Slice index 15 | Liver | CT scan slice | Image size 512x512
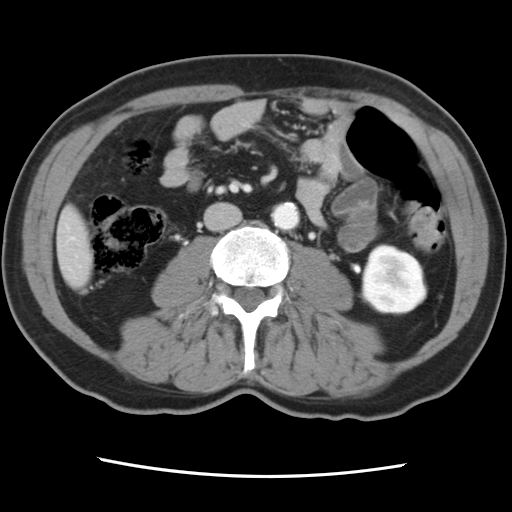
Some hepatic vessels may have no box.
hepatic vessel: 71, 237, 73, 239